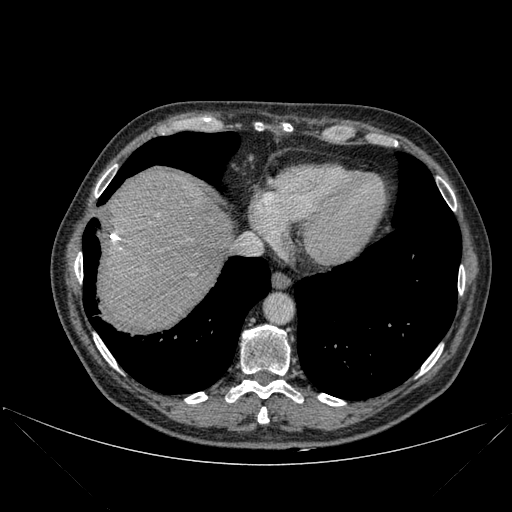
Computed tomography

liver:
  - region(97, 172, 230, 335)
bone:
  - region(257, 407, 269, 424)
  - region(458, 265, 465, 294)
  - region(419, 346, 442, 374)
  - region(283, 123, 292, 130)
  - region(441, 179, 456, 210)
  - region(95, 165, 115, 197)
  - region(94, 335, 118, 369)
  - region(185, 392, 207, 403)
  - region(74, 252, 82, 282)
  - region(241, 325, 289, 375)
  - region(318, 393, 345, 405)
  - region(226, 380, 302, 402)
lung:
  - region(83, 218, 270, 394)
  - region(98, 132, 239, 204)
  - region(295, 152, 461, 399)